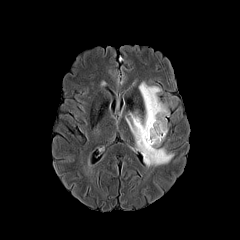
FLAIR MR image.
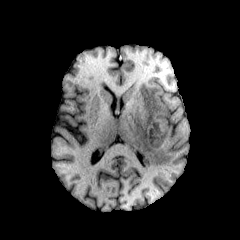
T1-weighted magnetic resonance.
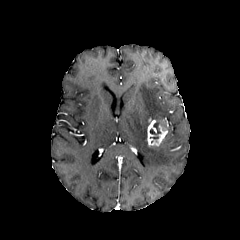
Post-contrast T1-weighted magnetic resonance.
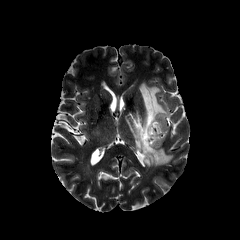
T2-weighted MR of the same slice.
Head.
Edema = l=125, t=83, r=174, b=167.
Non-enhancing tumor core = l=150, t=115, r=161, b=135.
Enhancing tumor = l=147, t=117, r=168, b=146.